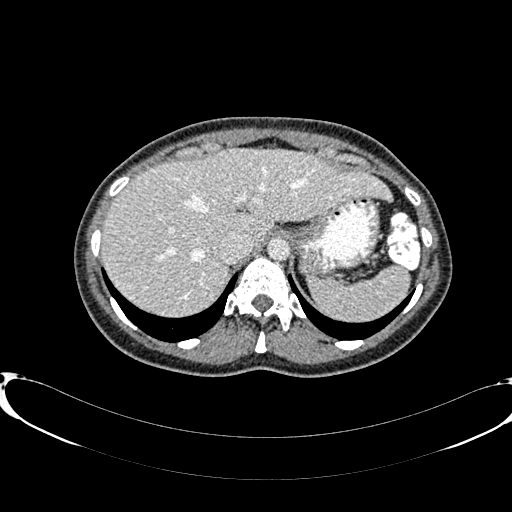

CT. Liver at [102,149,391,315].